FLAIR MRI.
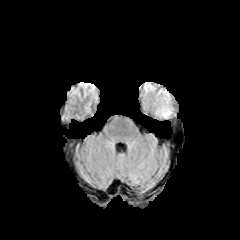
T1-weighted magnetic resonance.
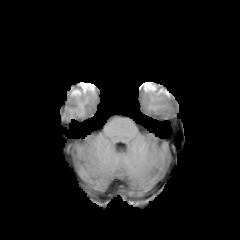
Post-contrast T1-weighted magnetic resonance.
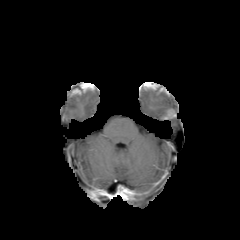
T2-weighted MR image.
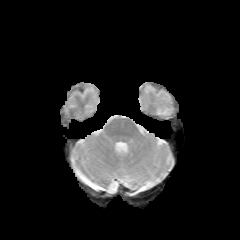
Edema — left=154, top=92, right=172, bottom=117.